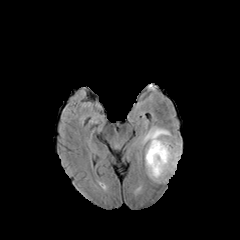
FLAIR MR image.
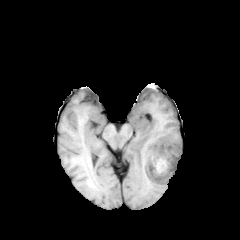
T1-weighted MRI.
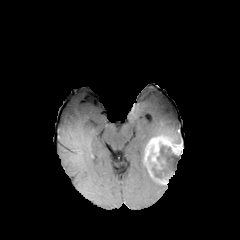
Post-contrast T1-weighted MR image of the same slice.
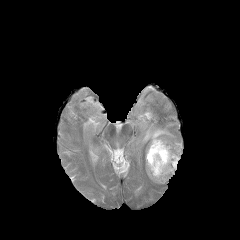
T2-weighted MR.
Enhancing tumor = bbox(144, 136, 183, 162).
Edema = bbox(132, 118, 181, 153); bbox(137, 153, 160, 183).
Non-enhancing tumor core = bbox(146, 142, 179, 181).